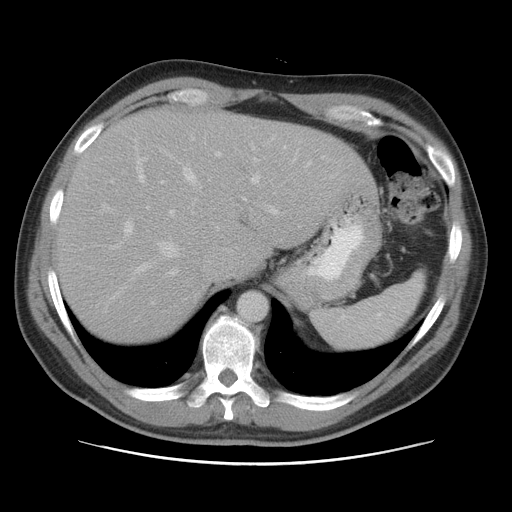

CT scan slice.

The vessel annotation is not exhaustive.
11 hepatic vessel regions are bounded by x1=252 y1=144 x2=254 y2=149, x1=124 y1=220 x2=132 y2=236, x1=169 y1=210 x2=174 y2=215, x1=251 y1=173 x2=259 y2=183, x1=243 y1=198 x2=245 y2=199, x1=268 y1=206 x2=277 y2=214, x1=183 y1=166 x2=197 y2=184, x1=283 y1=145 x2=286 y2=148, x1=158 y1=242 x2=177 y2=257, x1=253 y1=158 x2=257 y2=161, x1=136 y1=158 x2=145 y2=182.